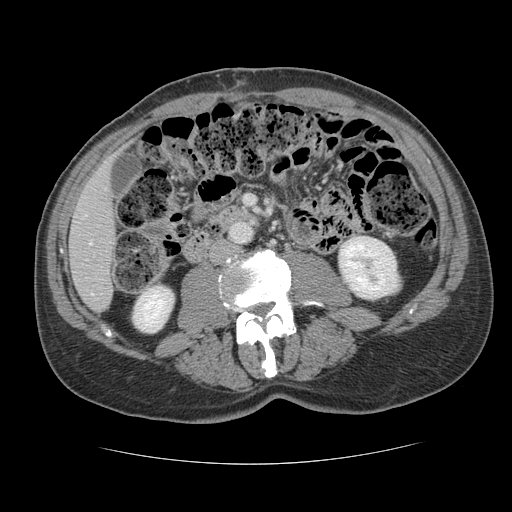

Liver | CT image

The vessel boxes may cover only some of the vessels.
{
  "hepatic_vessel": [
    "rect(91, 293, 92, 294)",
    "rect(90, 241, 91, 243)"
  ]
}